FLAIR MRI.
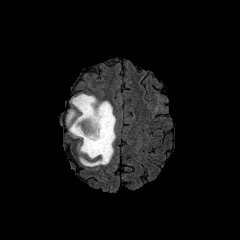
T1-weighted MR.
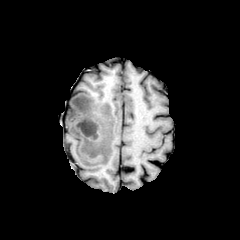
Post-contrast T1-weighted MR image.
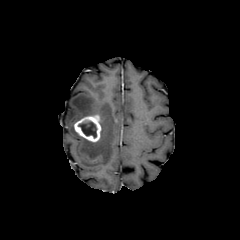
T2-weighted MR image.
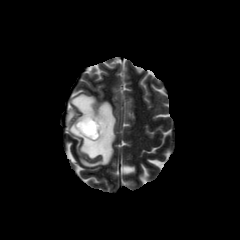
Head
2 non-enhancing tumor core regions are bounded by box=[98, 116, 104, 141]; box=[79, 121, 96, 137]. The edema is at box=[66, 94, 116, 167]. The enhancing tumor is at box=[74, 114, 101, 141].